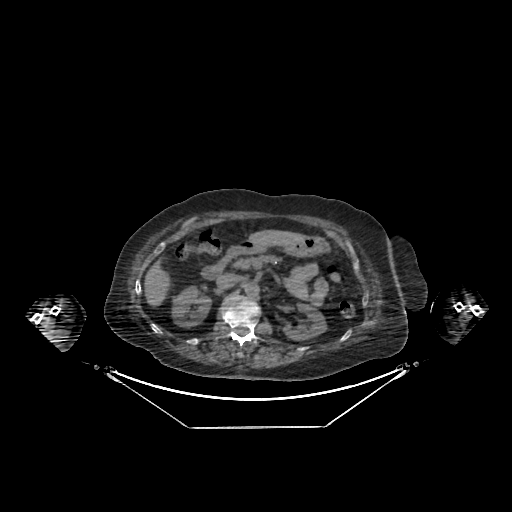
CT; Liver
* kidney: (x1=280, y1=303, x2=327, y2=340), (x1=171, y1=286, x2=211, y2=326)
* liver: (x1=246, y1=229, x2=312, y2=252), (x1=143, y1=256, x2=172, y2=308)